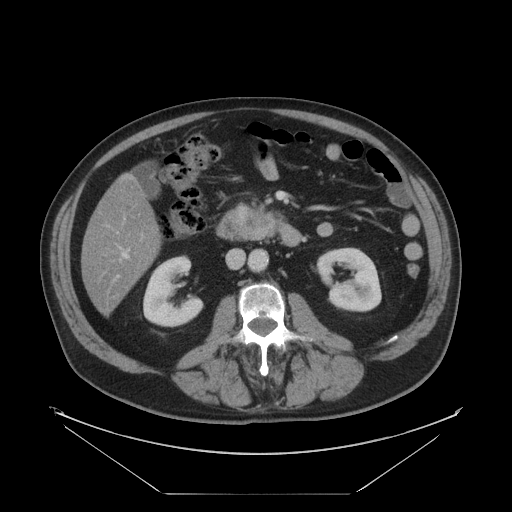

CT

Pancreatic tumor: bounding box [246, 217, 257, 228].
Pancreas: bounding box [237, 204, 283, 241].